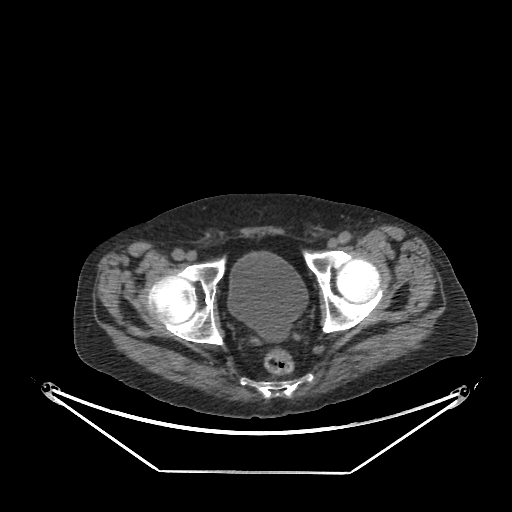

CT slice. Lower abdomen.

The urinary bladder is bounded by {"x1": 227, "y1": 251, "x2": 308, "y2": 342}.